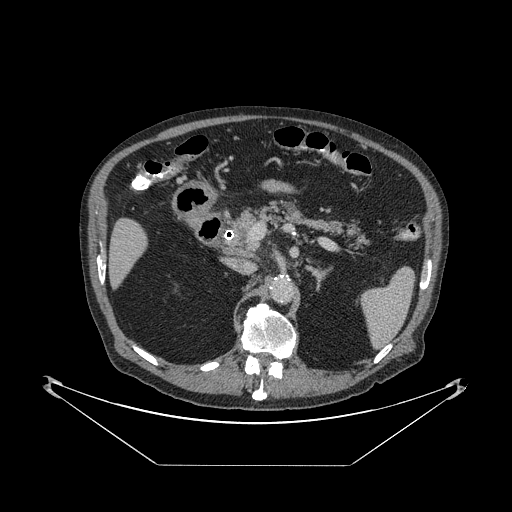

CT.

Pancreatic tumor = (left=234, top=219, right=249, bottom=241).
Pancreas = (left=225, top=201, right=368, bottom=250).